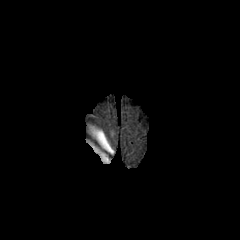
FLAIR MR.
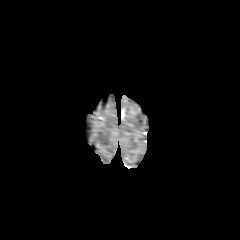
T1-weighted magnetic resonance.
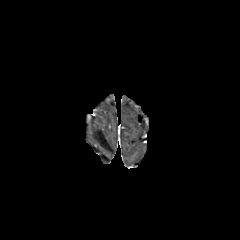
Same slice, post-contrast T1-weighted MRI.
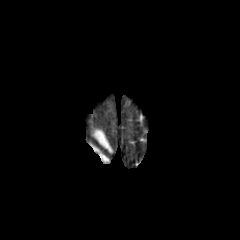
T2-weighted MR image.
Head
Edema: <box>90,145,109,163</box>, <box>93,129,113,153</box>.